512x512. CT slice. 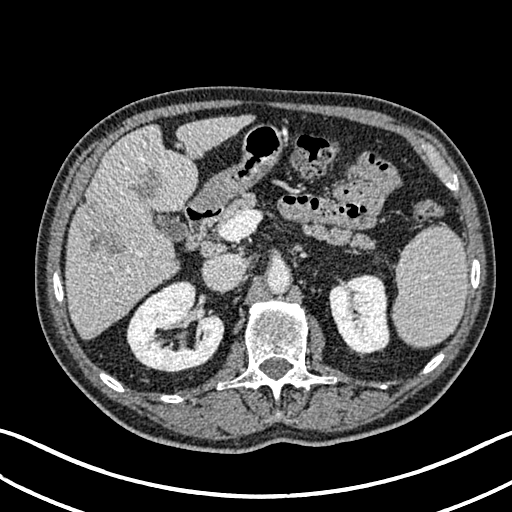
The liver is bounded by region(66, 115, 252, 337). 2 kidney regions appear at region(330, 276, 388, 352); region(127, 282, 223, 370). 2 focal liver lesion regions are located at region(86, 216, 128, 255); region(130, 169, 158, 196).